CT image, Field of view 477x477 mm, Slice 42 of 44, Image size 512x512, Liver

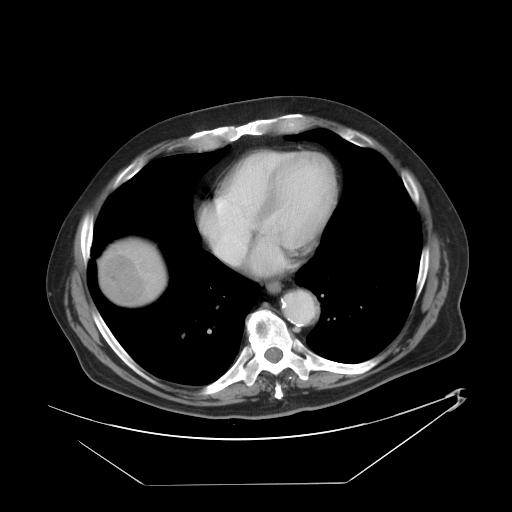 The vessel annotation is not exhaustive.
Annotated regions:
- liver tumor: x1=100, y1=254, x2=145, y2=302